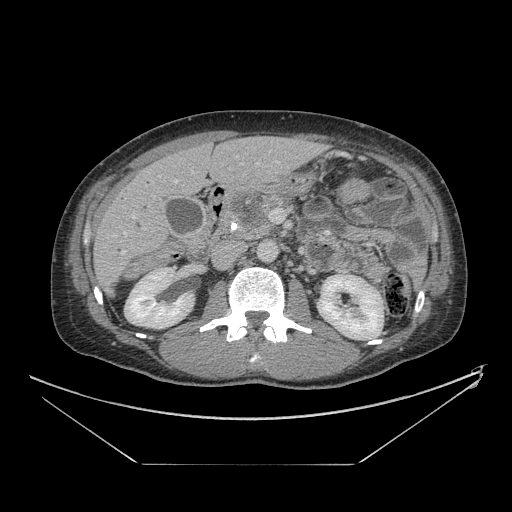 CT scan slice
The pancreas is bounded by region(216, 189, 290, 240). The pancreatic tumor lies within region(229, 190, 267, 231).